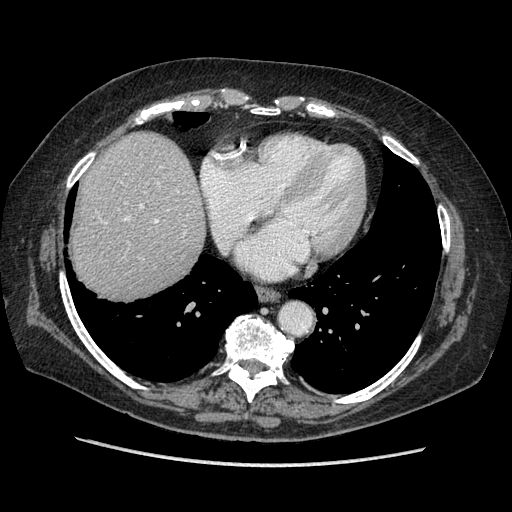 CT. Abdomen. 512x512. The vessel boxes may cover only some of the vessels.
Hepatic vessel at bbox(140, 205, 142, 206); bbox(155, 219, 157, 221); bbox(125, 216, 129, 219).